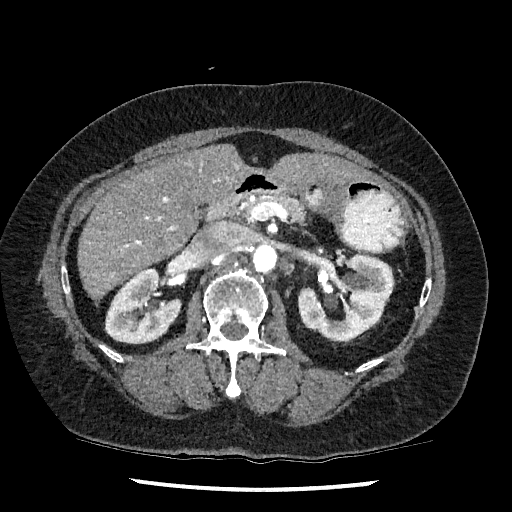
CT slice

Annotated regions:
- kidney: 106,260,186,343; 299,255,393,340
- liver: 272,155,369,185; 78,144,247,298